FLAIR MRI.
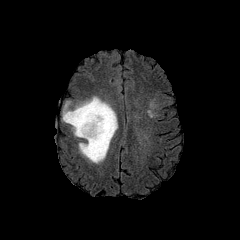
T1-weighted MR image.
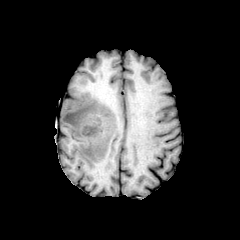
Post-contrast T1-weighted MR.
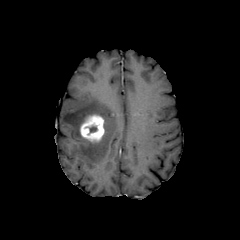
T2-weighted MR.
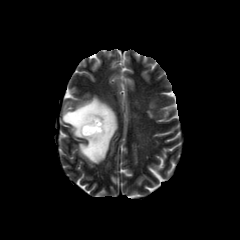
Edema — [x1=62, y1=96, x2=118, y2=163].
Enhancing tumor — [x1=80, y1=114, x2=105, y2=142].